Image size 512x512; CT slice; Image width 367 mm; Liver 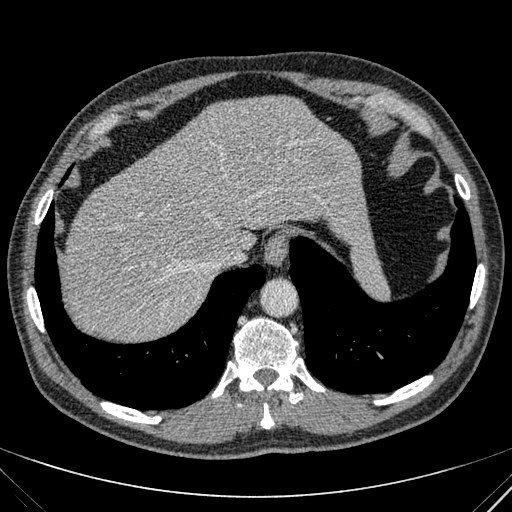

Liver — x1=61 y1=97 x2=376 y2=340.